240x240 px.
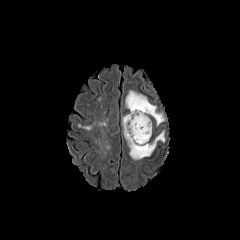
FLAIR MR image.
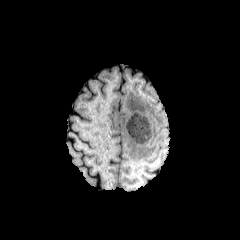
T1-weighted MR of the same slice.
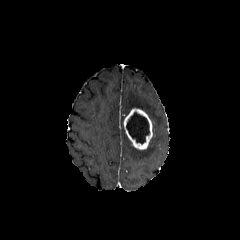
Same slice, post-contrast T1-weighted MR.
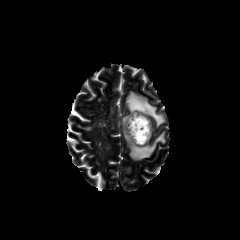
T2-weighted MR.
The enhancing tumor is located at (123,107,153,150). The non-enhancing tumor core is at (126,113,149,143). 2 edema regions are bounded by (125,91,164,126), (124,131,164,161).